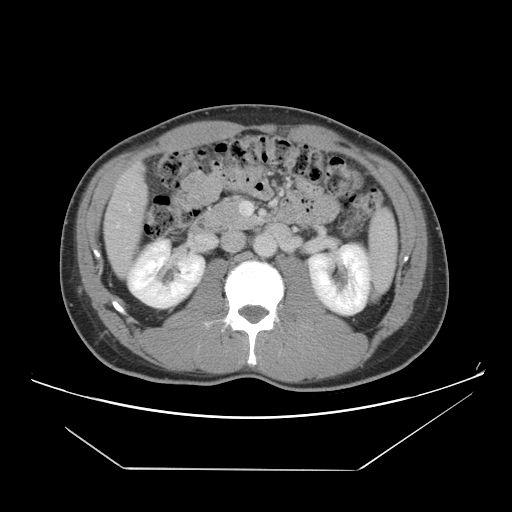
Computed tomography. Image size 512x512. Abdomen.
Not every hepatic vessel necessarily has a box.
2 hepatic vessel regions appear at 126, 247, 128, 248; 117, 225, 119, 227.